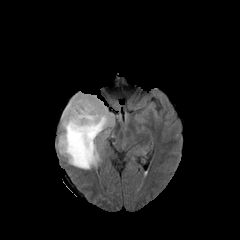
FLAIR MR.
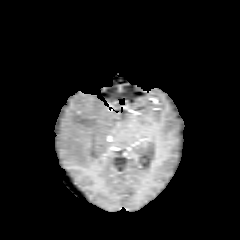
Same slice, T1-weighted magnetic resonance.
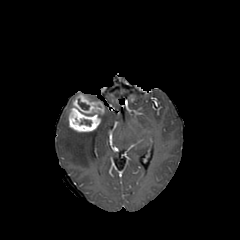
Post-contrast T1-weighted MR image.
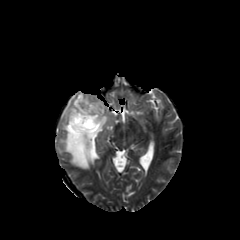
Same slice, T2-weighted MR.
240x240 px
Segmented structures:
- edema: <box>58,107,114,169</box>
- enhancing tumor: <box>64,92,104,131</box>
- non-enhancing tumor core: <box>80,119,91,126</box>, <box>78,100,89,109</box>